CT slice, Slice index 106

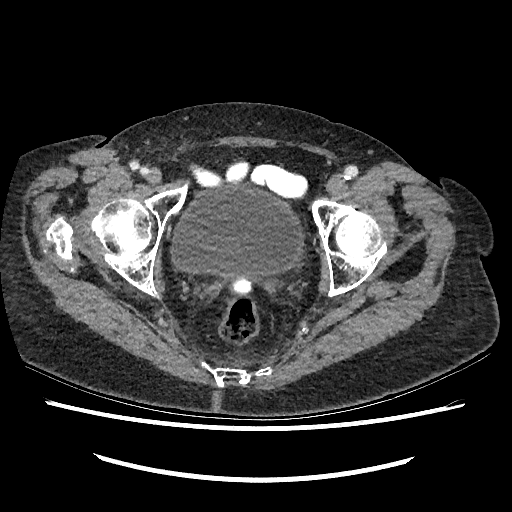
The urinary bladder lies within bbox=[171, 180, 304, 286].